240x240 px | Slice 113 of 155 | Image width 240 mm
FLAIR MRI.
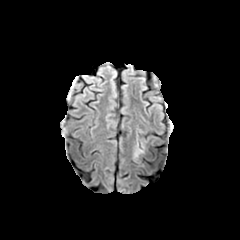
T1-weighted MR.
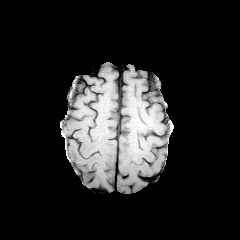
Post-contrast T1-weighted MR image.
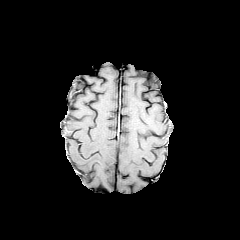
T2-weighted MRI.
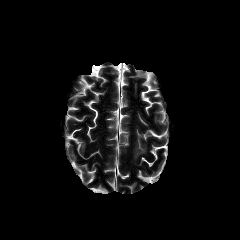
The edema is at 134,144,143,156.